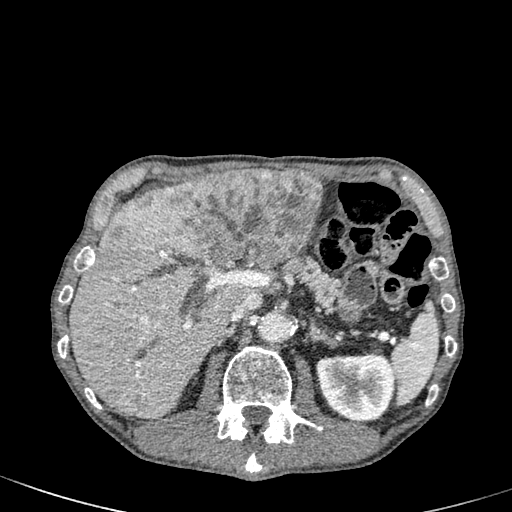

CT slice; 512x512 px
4 focal liver lesion regions appear at 182, 169, 321, 270; 112, 227, 124, 237; 164, 318, 173, 327; 133, 393, 147, 408. The liver is located at 70, 183, 248, 417. The kidney lies within 315, 355, 398, 420.